Slice 435 of 917, CT image, 512x512 px, Image width 429 mm
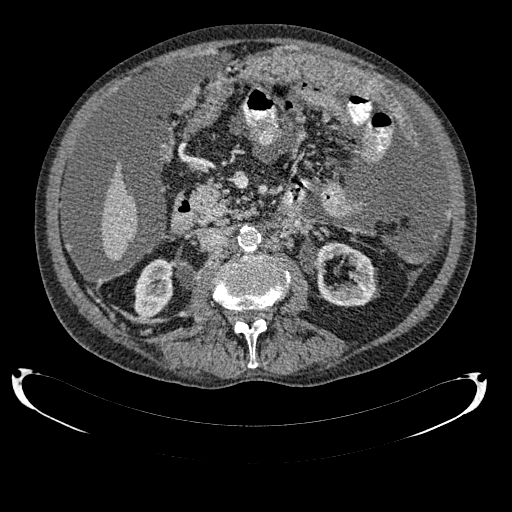 Kidney = (135, 259, 172, 319), (315, 243, 375, 305).
Liver = (100, 162, 137, 261).